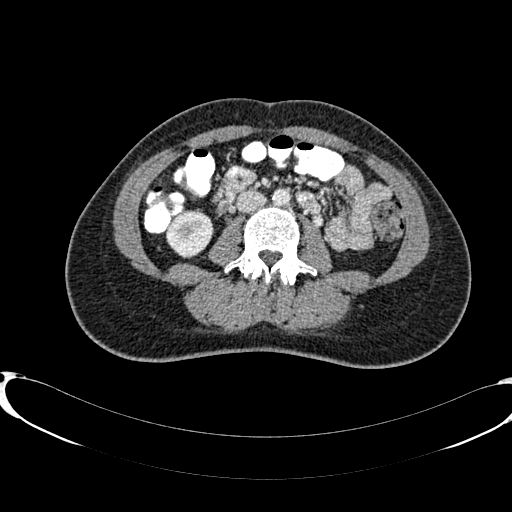
CT image | Abdomen

<segmentation>
  <kidney>167 214 211 254</kidney>
</segmentation>